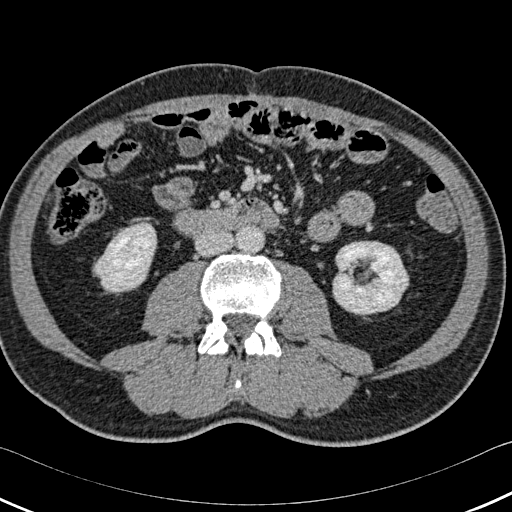

CT image, Image size 512x512, Abdomen
Kidney — 333, 242, 408, 313; 95, 223, 155, 291.
Bone — 198, 254, 281, 357.